Image size 512x512 | Slice index 45 | CT

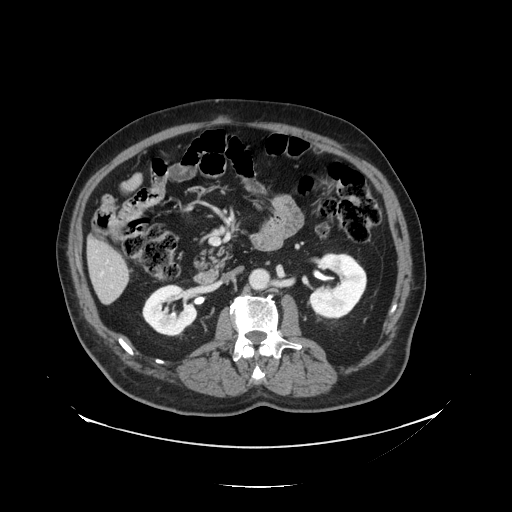

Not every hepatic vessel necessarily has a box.
Hepatic vessel — 101,272,104,275.